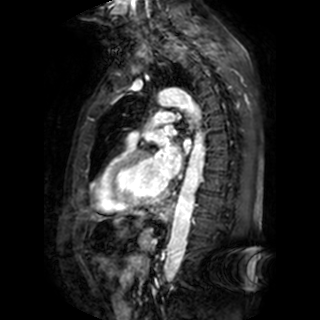
MRI slice

Left atrium: 155, 136, 182, 179; 184, 139, 190, 150.